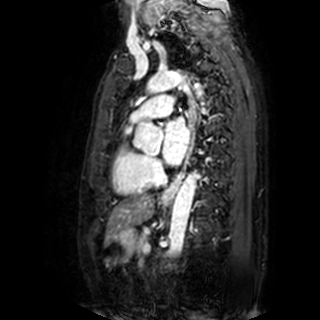 Cardiac; MR
* left atrium: 163 116 189 164